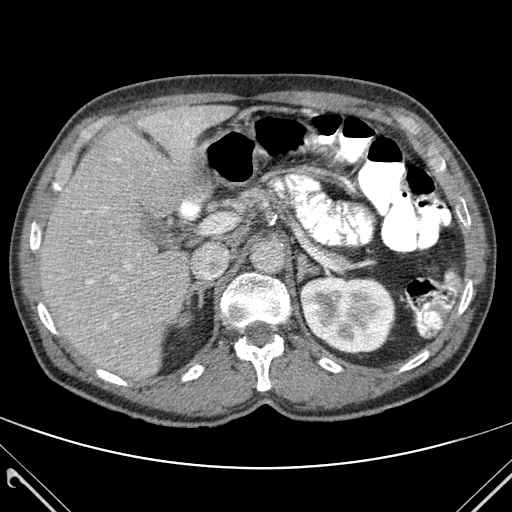

CT image.

Segmented structures:
• liver: 40:106:234:379
• bone: 97:370:126:385, 38:304:56:333, 48:183:60:196, 319:358:340:372, 458:199:470:224, 221:273:289:327, 400:351:428:370, 235:335:283:390, 182:365:202:380, 459:281:472:313, 30:221:40:250
• kidney: 301:278:393:351